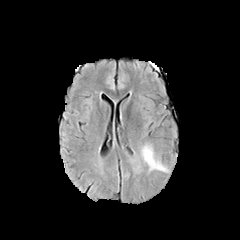
FLAIR MR.
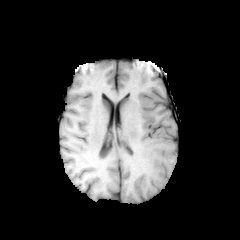
T1-weighted magnetic resonance of the same slice.
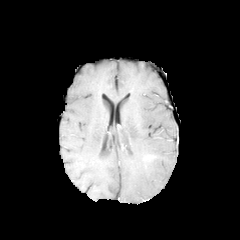
Same slice, post-contrast T1-weighted magnetic resonance.
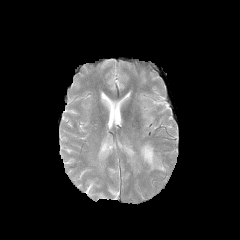
T2-weighted magnetic resonance.
Image size 240x240.
edema: box(132, 143, 170, 173) | enhancing tumor: box(145, 153, 157, 162)